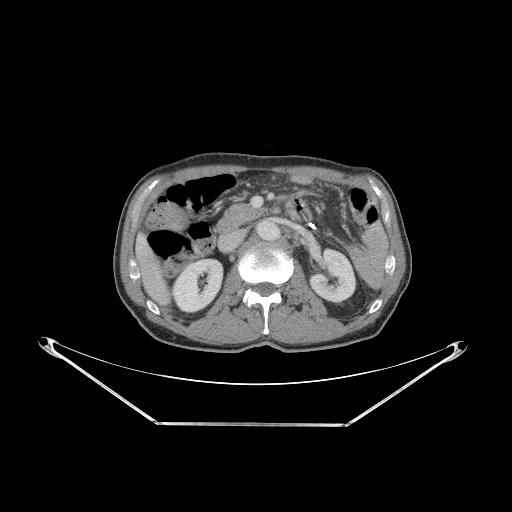
CT scan slice | Liver
{
  "bone": [
    "(239, 247, 292, 333)",
    "(369, 300, 381, 312)"
  ],
  "liver": [
    "(136, 233, 169, 305)"
  ],
  "kidney": [
    "(173, 260, 222, 311)",
    "(311, 250, 354, 301)"
  ]
}